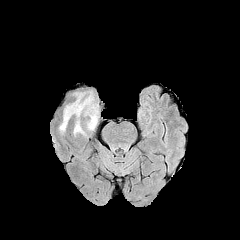
FLAIR MR.
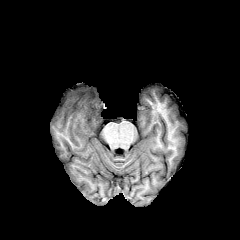
T1-weighted MR image.
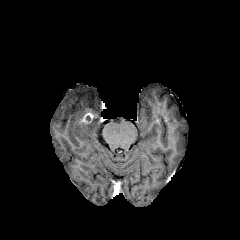
Same slice, post-contrast T1-weighted MRI.
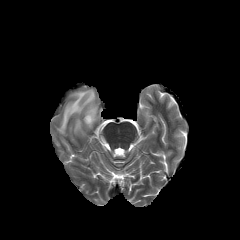
T2-weighted MR.
Brain
<segmentation>
  <edema>bbox(86, 117, 98, 130); bbox(73, 118, 86, 136); bbox(59, 90, 98, 134)</edema>
  <enhancing_tumor>bbox(80, 109, 96, 123)</enhancing_tumor>
</segmentation>